Computed tomography, Field of view 338x338 mm, Image size 512x512 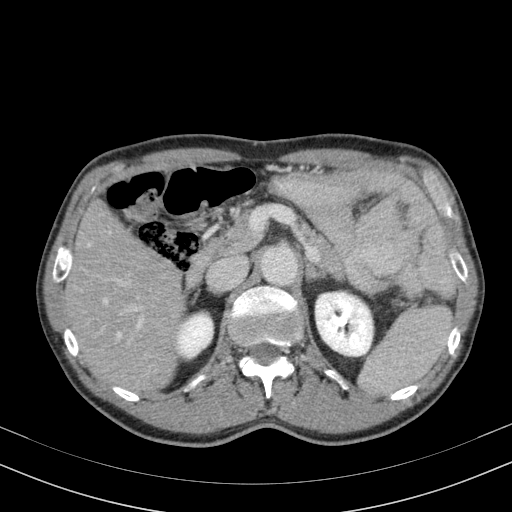 Segmented structures:
- liver: x1=66, y1=199, x2=185, y2=392
- kidney: x1=316, y1=293, x2=372, y2=355; x1=178, y1=315, x2=212, y2=356